512x512 px | CT image | Liver | Image width 344 mm 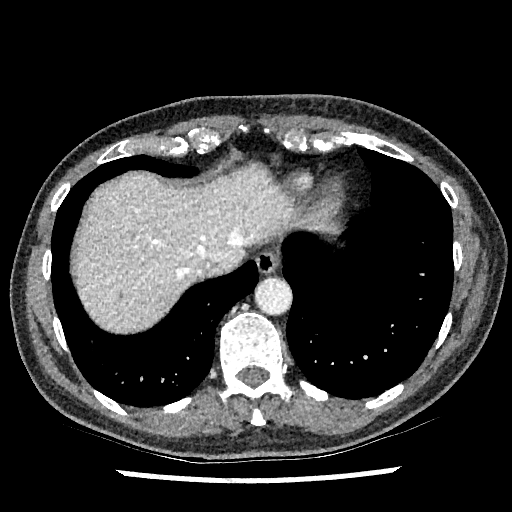
The liver is at x1=72, y1=163, x2=343, y2=333.